FLAIR MRI.
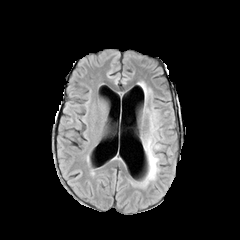
T1-weighted MR.
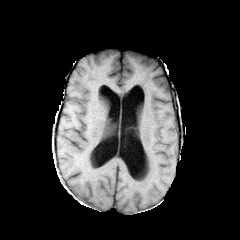
Post-contrast T1-weighted MR image.
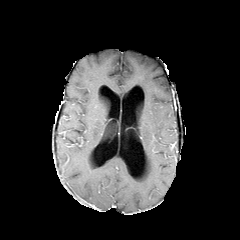
T2-weighted MR image.
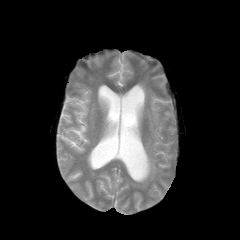
Findings:
* edema: <box>140,82,151,98</box>, <box>131,108,162,186</box>